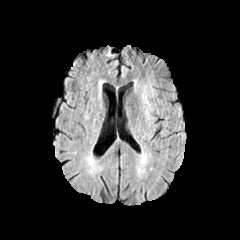
FLAIR magnetic resonance.
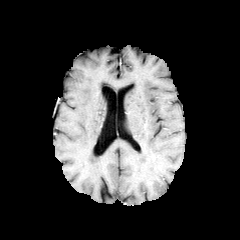
Same slice, T1-weighted MR image.
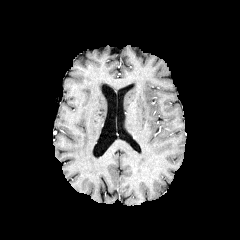
Post-contrast T1-weighted magnetic resonance.
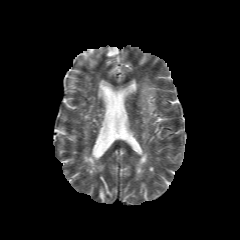
T2-weighted MR image.
Brain
Annotated regions:
- edema: {"x1": 142, "y1": 85, "x2": 153, "y2": 119}